Image size 512x512 | CT image | Abdomen

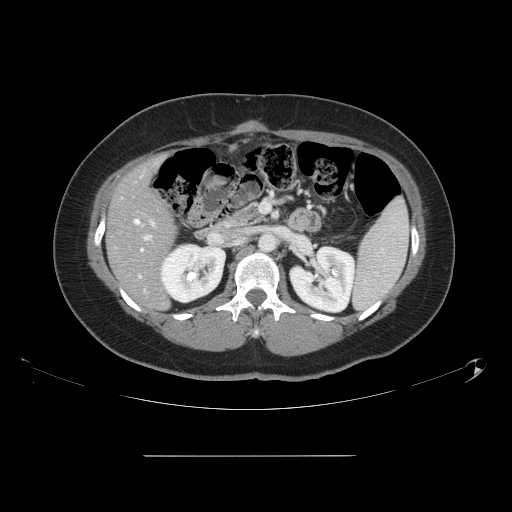

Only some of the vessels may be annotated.
4 hepatic vessel regions are bounded by 141:249:142:251, 134:219:138:223, 151:222:153:224, 144:236:149:239.